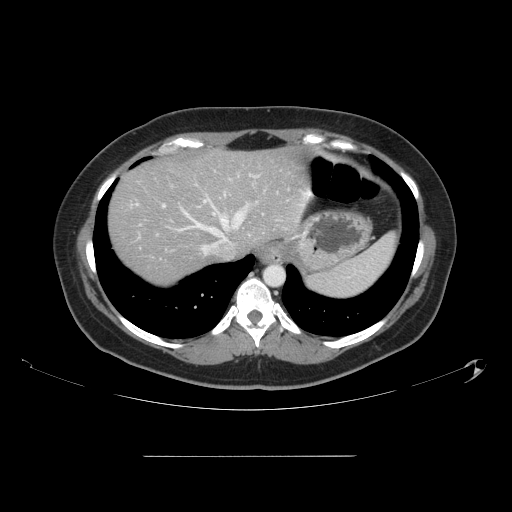

Image size 512x512; Abdomen; CT scan slice
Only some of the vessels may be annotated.
8 hepatic vessel regions appear at l=220, t=215, r=227, b=228; l=213, t=211, r=217, b=214; l=196, t=224, r=223, b=238; l=163, t=205, r=164, b=207; l=202, t=245, r=206, b=253; l=233, t=210, r=245, b=226; l=204, t=200, r=207, b=202; l=304, t=193, r=308, b=194.